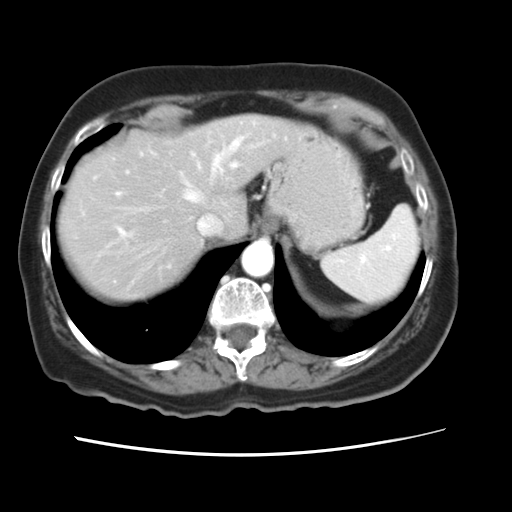 Abdomen | CT slice

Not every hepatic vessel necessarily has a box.
Hepatic vessel at left=198, top=162, right=200, bottom=169; left=94, top=176, right=95, bottom=178; left=192, top=152, right=195, bottom=156; left=116, top=227, right=131, bottom=238; left=184, top=191, right=201, bottom=201; left=141, top=153, right=142, bottom=155; left=151, top=152, right=153, bottom=153; left=230, top=162, right=237, bottom=168; left=116, top=193, right=120, bottom=195; left=211, top=137, right=241, bottom=177; left=126, top=171, right=128, bottom=172.